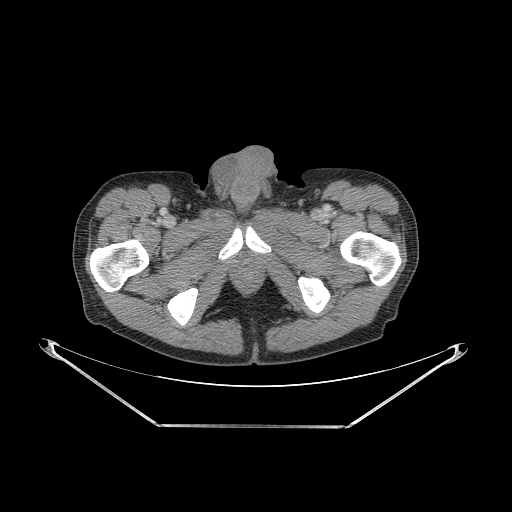 CT scan slice.

<segmentation>
  <bone><bbox>298, 277, 329, 312</bbox>, <bbox>219, 228, 242, 259</bbox>, <bbox>90, 240, 148, 291</bbox>, <bbox>168, 288, 197, 325</bbox>, <bbox>340, 231, 400, 286</bbox>, <bbox>246, 226, 270, 253</bbox></bone>
</segmentation>